Slice 94 of 155; Head
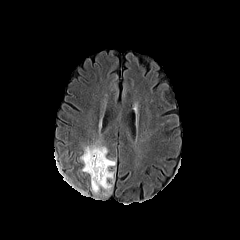
FLAIR MRI.
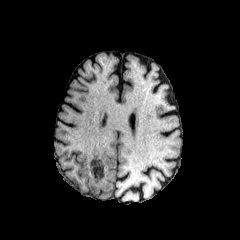
T1-weighted magnetic resonance of the same slice.
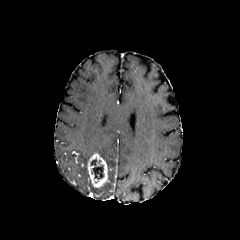
Post-contrast T1-weighted magnetic resonance.
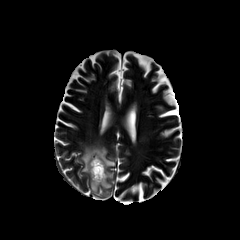
Same slice, T2-weighted magnetic resonance.
2 edema regions are located at (left=101, top=184, right=111, bottom=197), (left=80, top=144, right=115, bottom=173). The non-enhancing tumor core is located at (left=90, top=159, right=104, bottom=179). The enhancing tumor appears at (left=87, top=153, right=108, bottom=188).